FLAIR magnetic resonance.
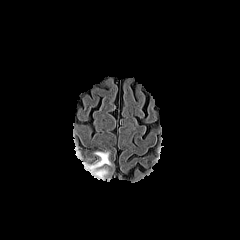
T1-weighted magnetic resonance.
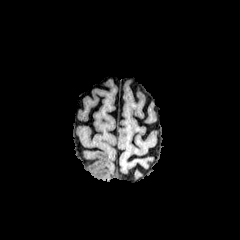
Post-contrast T1-weighted magnetic resonance.
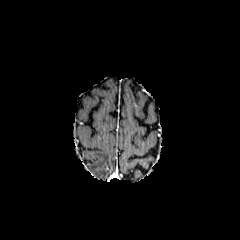
T2-weighted MR.
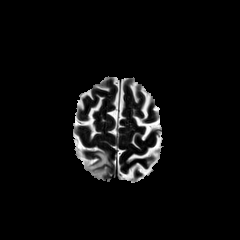
Brain
Edema — (x1=89, y1=153, x2=111, y2=180).